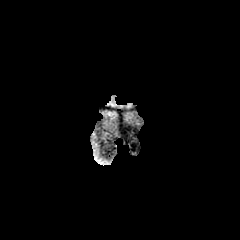
FLAIR MR.
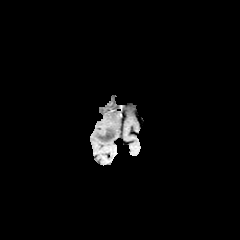
T1-weighted MRI.
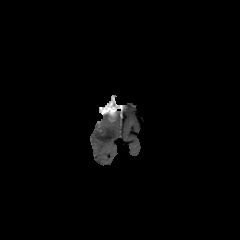
Post-contrast T1-weighted MR image.
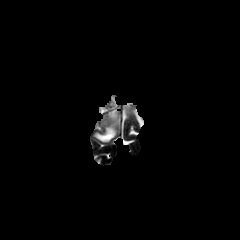
Same slice, T2-weighted MR.
The enhancing tumor is at (99, 96, 117, 122). The edema is at (99, 125, 115, 140).